Image width 240 mm
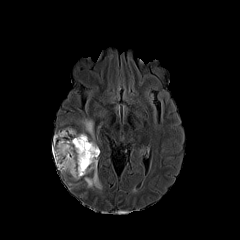
FLAIR MRI.
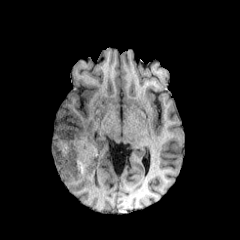
T1-weighted MRI of the same slice.
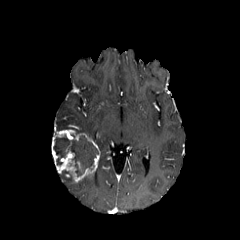
Same slice, post-contrast T1-weighted MR.
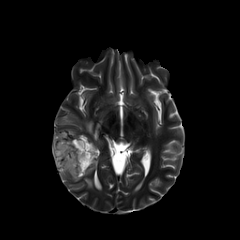
T2-weighted MR image of the same slice.
non-enhancing tumor core: (53, 134, 98, 176) | edema: (84, 170, 102, 190), (82, 119, 93, 135) | enhancing tumor: (52, 130, 100, 182)